FLAIR MRI.
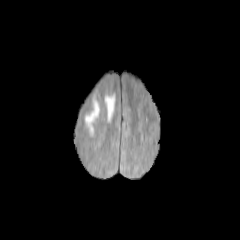
T1-weighted MRI.
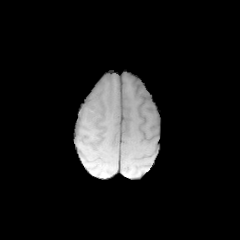
Post-contrast T1-weighted MR image.
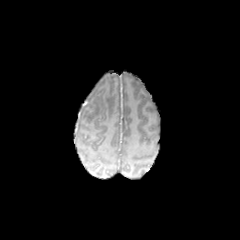
T2-weighted MR.
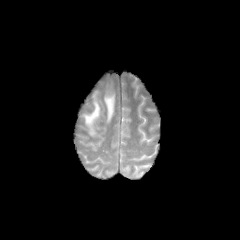
Brain
2 edema regions are bounded by {"x1": 82, "y1": 96, "x2": 100, "y2": 136}, {"x1": 104, "y1": 92, "x2": 114, "y2": 122}.